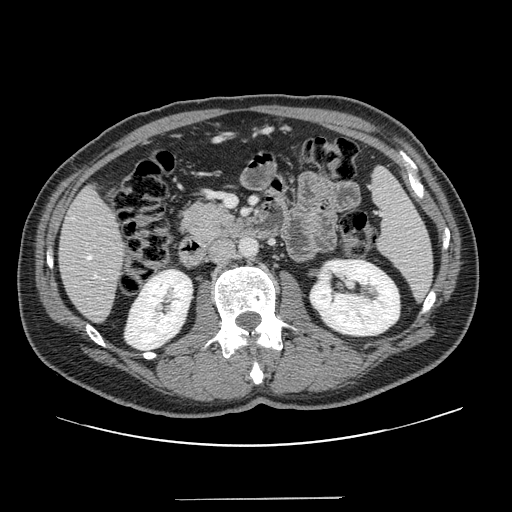
Abdomen; CT; 512x512
pancreas: (174,198,237,250) | pancreatic tumor: (184,202,232,241)